240x240 px
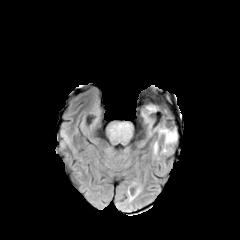
FLAIR magnetic resonance.
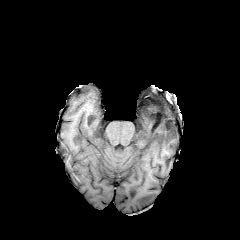
T1-weighted MR of the same slice.
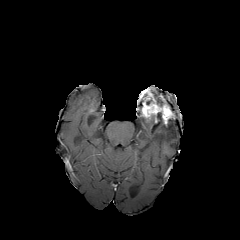
Same slice, post-contrast T1-weighted MR.
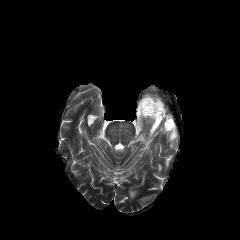
T2-weighted magnetic resonance.
<segmentation>
  <edema><box>144,118,177,154</box>, <box>153,141,159,155</box></edema>
  <enhancing_tumor><box>140,102,169,123</box></enhancing_tumor>
  <non-enhancing_tumor_core><box>156,103,171,118</box>, <box>150,112,162,119</box></non-enhancing_tumor_core>
</segmentation>